Liver, Field of view 439 mm wide, 5.00 mm slice spacing, 512x512 px, CT

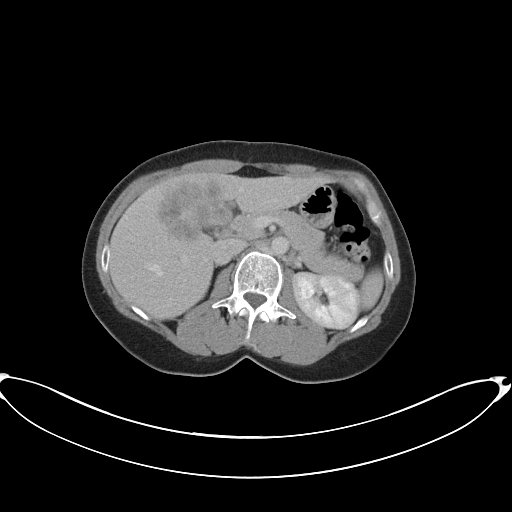

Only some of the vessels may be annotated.
The liver tumor appears at bbox=[160, 185, 238, 239]. 2 hepatic vessel regions are bounded by bbox=[149, 264, 161, 277]; bbox=[183, 256, 186, 261].